FLAIR MR image.
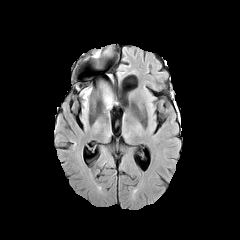
T1-weighted MRI.
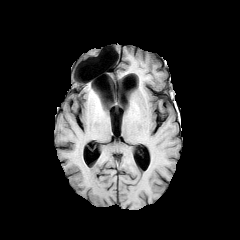
Post-contrast T1-weighted MR.
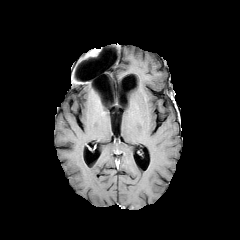
T2-weighted MR image.
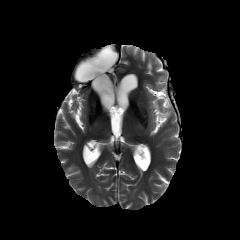
Brain.
• edema: region(102, 88, 114, 109)